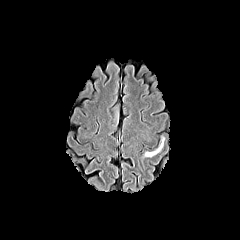
FLAIR MRI.
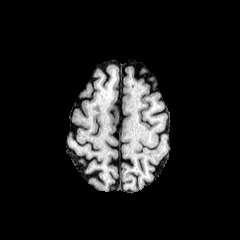
Same slice, T1-weighted magnetic resonance.
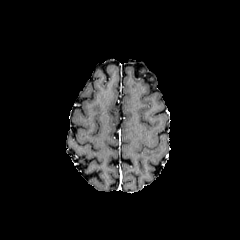
Same slice, post-contrast T1-weighted MR.
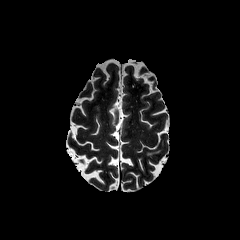
T2-weighted MRI of the same slice.
The edema is at left=141, top=149, right=160, bottom=157.